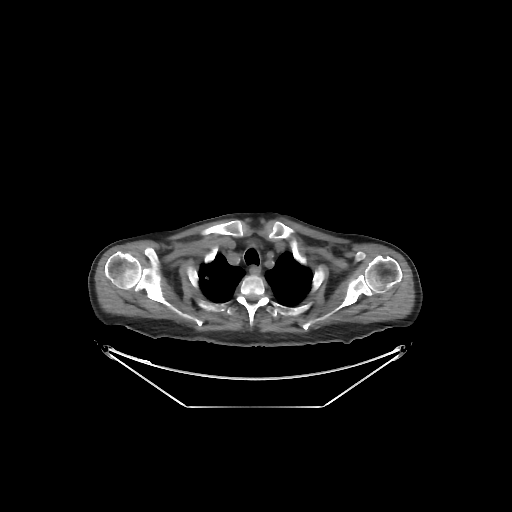
512x512 px. CT image.
9 bone regions are bounded by (left=337, top=256, right=401, bottom=308), (left=269, top=222, right=298, bottom=255), (left=105, top=248, right=170, bottom=305), (left=356, top=252, right=364, bottom=260), (left=237, top=275, right=269, bottom=324), (left=202, top=221, right=243, bottom=235), (left=188, top=270, right=197, bottom=286), (left=206, top=246, right=216, bottom=261), (left=313, top=278, right=319, bottom=288). 3 lung regions are located at (left=264, top=251, right=312, bottom=306), (left=244, top=248, right=259, bottom=265), (left=198, top=252, right=245, bottom=302).